Brain.
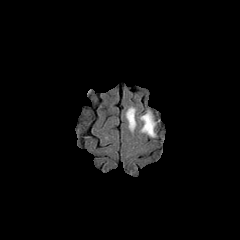
FLAIR MR image.
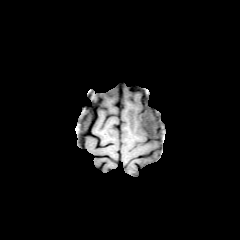
T1-weighted MRI of the same slice.
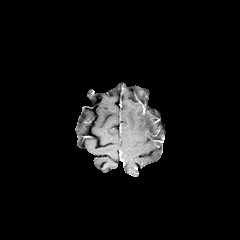
Post-contrast T1-weighted MR image of the same slice.
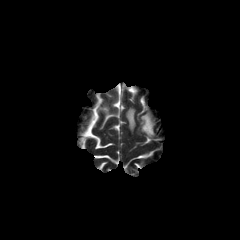
Same slice, T2-weighted MR.
Edema at left=126, top=107, right=135, bottom=130; left=140, top=113, right=155, bottom=136.